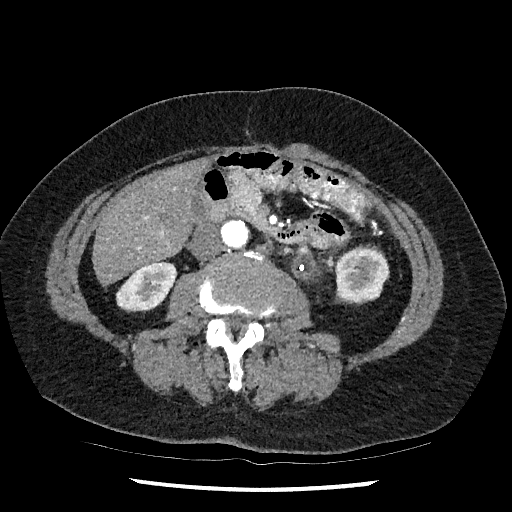
Abdomen | CT image
Kidney: [x1=117, y1=262, x2=176, y2=310], [x1=336, y1=249, x2=388, y2=302].
Liver: [x1=93, y1=160, x2=206, y2=285].